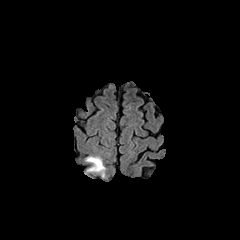
FLAIR magnetic resonance.
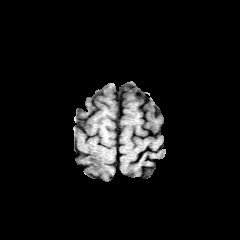
Same slice, T1-weighted MR image.
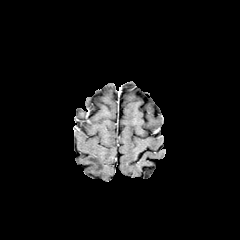
Same slice, post-contrast T1-weighted MR.
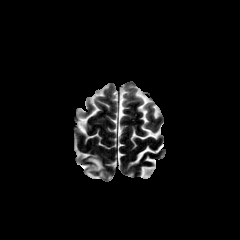
Same slice, T2-weighted MRI.
Image size 240x240
Edema — bbox(84, 153, 106, 178).